Field of view 360 mm wide, 1.25 mm slice spacing | CT | Slice index 57 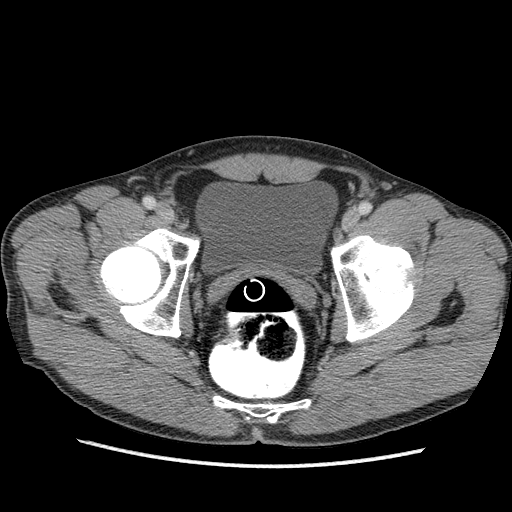

urinary bladder: 196:181:337:276